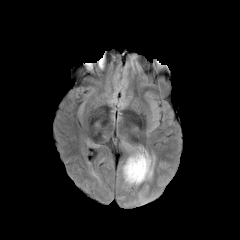
FLAIR magnetic resonance.
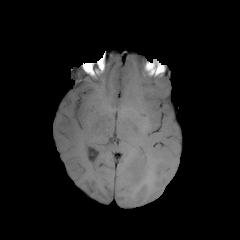
T1-weighted MRI.
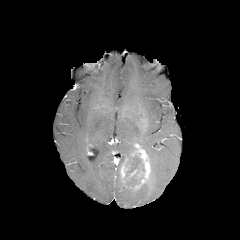
Post-contrast T1-weighted magnetic resonance.
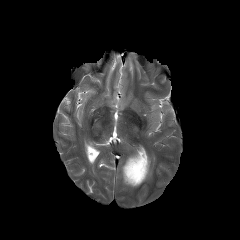
Same slice, T2-weighted MR image.
Head; 240x240
Enhancing tumor = <box>121,149,149,189</box>.
Edema = <box>146,152,152,177</box>.